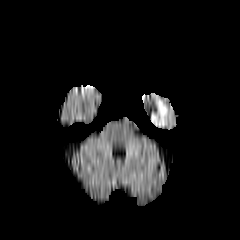
FLAIR MR image.
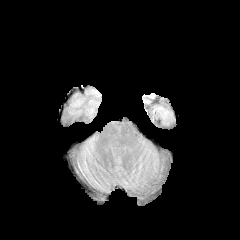
T1-weighted MR.
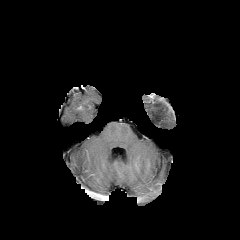
Post-contrast T1-weighted MR image.
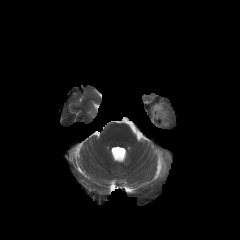
T2-weighted magnetic resonance.
Image size 240x240.
{
  "edema": [
    "<box>156,100,167,125</box>"
  ]
}